Brain | Image size 240x240 | Slice index 101
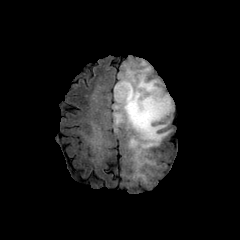
FLAIR MR.
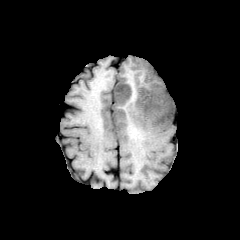
T1-weighted MR.
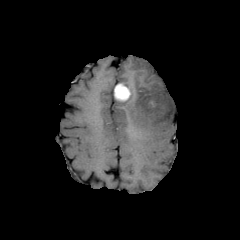
Post-contrast T1-weighted MR image.
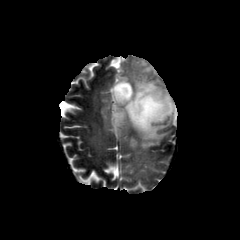
T2-weighted MRI.
2 edema regions are located at bbox(123, 170, 143, 181); bbox(111, 61, 174, 168). The enhancing tumor is located at bbox(114, 82, 130, 101). 4 non-enhancing tumor core regions appear at bbox(136, 82, 172, 123); bbox(117, 74, 136, 99); bbox(129, 120, 139, 139); bbox(113, 99, 127, 125).